Slice index 97. Image width 240 mm.
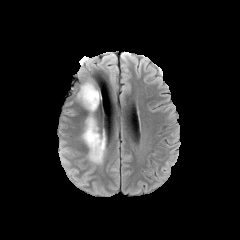
FLAIR MR image.
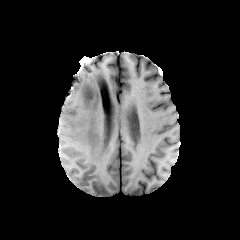
T1-weighted MR image.
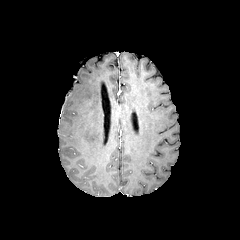
Post-contrast T1-weighted MR.
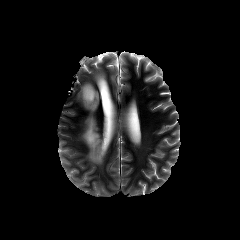
T2-weighted MRI of the same slice.
Annotated regions:
• edema: left=97, top=54, right=112, bottom=64; left=78, top=82, right=106, bottom=163